Lung. CT.
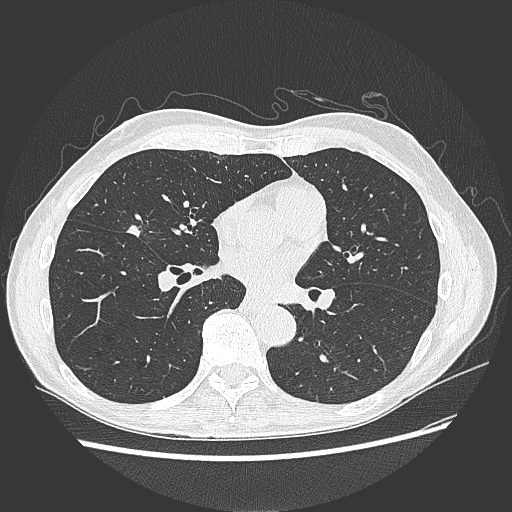 Lung tumor at l=126, t=225, r=142, b=236.